Computed tomography 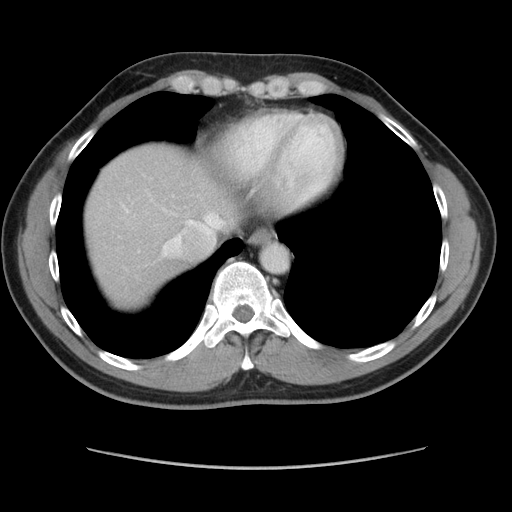
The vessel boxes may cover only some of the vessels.
Hepatic vessel at rect(122, 204, 128, 212); rect(163, 214, 222, 256).